512x512 px | CT slice | Slice 32/99

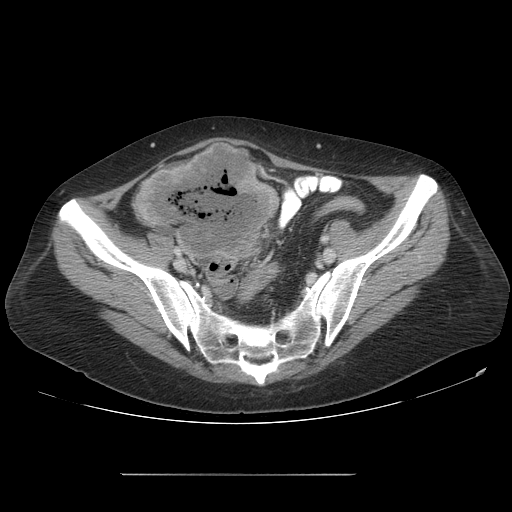 colon tumor: left=134, top=142, right=278, bottom=261